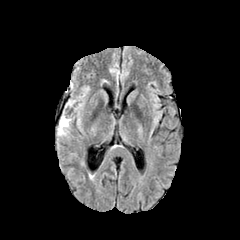
FLAIR magnetic resonance.
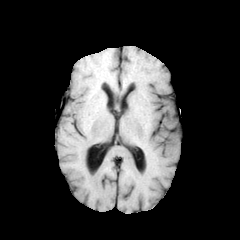
T1-weighted MR.
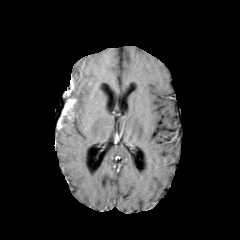
Post-contrast T1-weighted MRI.
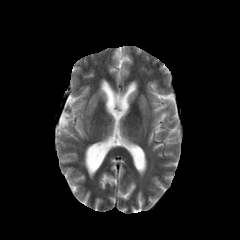
Same slice, T2-weighted MRI.
Image size 240x240 | Brain
Edema: bounding box x1=56 y1=89 x2=87 y2=143.
Non-enhancing tumor core: bounding box x1=57 y1=102 x2=73 y2=131.